Slice index 271; Abdomen; CT slice
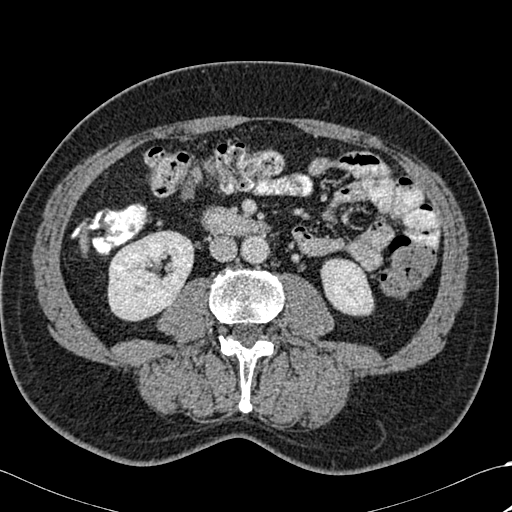

Bone = (x1=209, y1=270, x2=283, y2=332), (x1=219, y1=336, x2=274, y2=412).
Kidney = (x1=322, y1=260, x2=372, y2=314), (x1=108, y1=232, x2=192, y2=320).